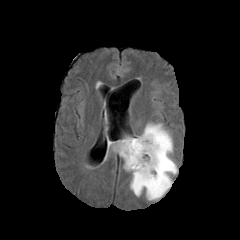
FLAIR MR.
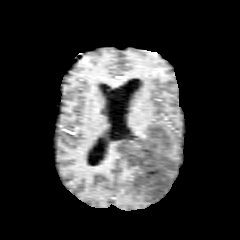
Same slice, T1-weighted MR.
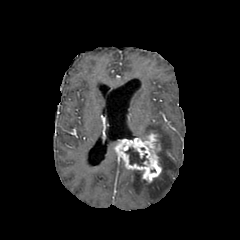
Post-contrast T1-weighted MR of the same slice.
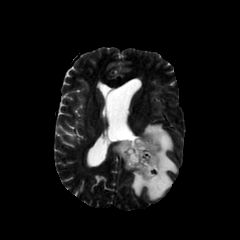
Same slice, T2-weighted magnetic resonance.
Head.
<segmentation>
  <edema>124,122,177,201</edema>
  <non-enhancing_tumor_core>126,148,146,165; 137,171,162,184</non-enhancing_tumor_core>
  <enhancing_tumor>115,129,162,182</enhancing_tumor>
</segmentation>